CT scan slice. Field of view 320 mm wide, 0.80 mm slice spacing. 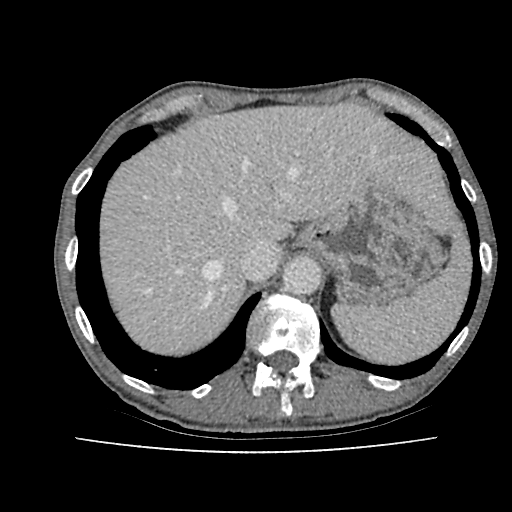
Annotated regions:
• liver: 98, 105, 450, 353